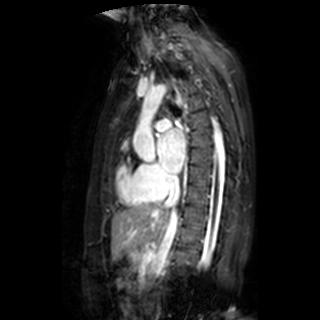
MRI slice.

<segmentation>
  <left_atrium>bbox(157, 129, 185, 172)</left_atrium>
</segmentation>